Field of view 240 mm wide, 1.00 mm slice spacing | Image size 240x240
FLAIR MR.
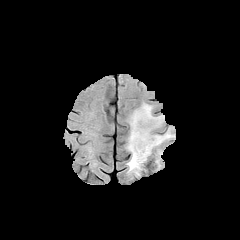
T1-weighted MRI.
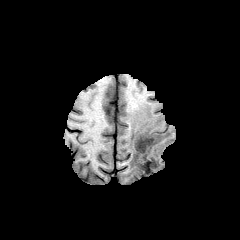
Post-contrast T1-weighted MR.
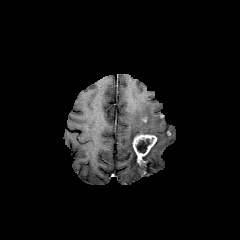
T2-weighted MR.
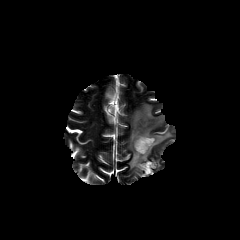
Edema: bounding box box(127, 104, 161, 175); box(142, 131, 171, 166).
Enhancing tumor: bounding box box(132, 134, 157, 164).
Non-enhancing tumor core: bounding box box(137, 139, 149, 152).